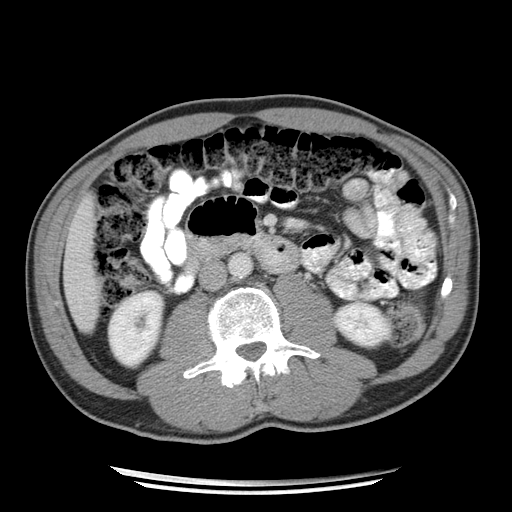

Computed tomography | Image size 512x512
{
  "pancreas": [
    "left=192, top=235, right=246, bottom=256"
  ]
}